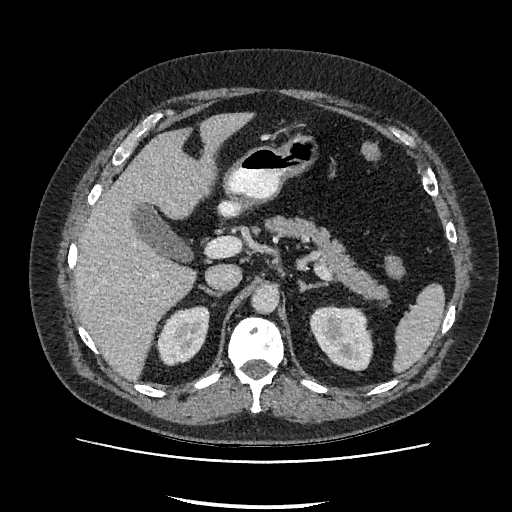
Image size 512x512 | Liver | CT

{"kidney": ["311 308 371 369", "158 308 208 363"], "liver": ["76 113 253 380"]}